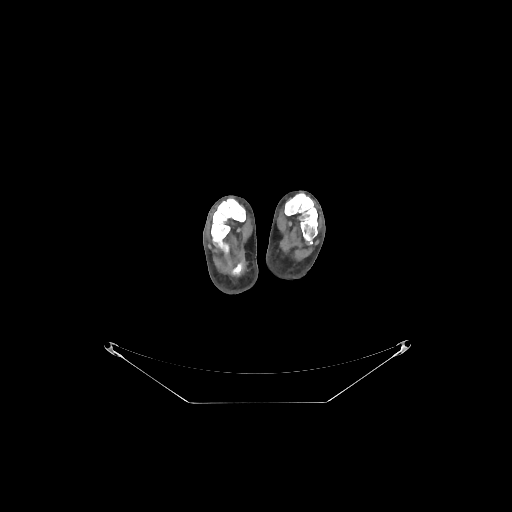
CT image
3 bone regions are located at <bbox>232, 265, 242, 274</bbox>, <bbox>284, 193, 317, 240</bbox>, <bbox>211, 198, 245, 254</bbox>.